Image width 240 mm
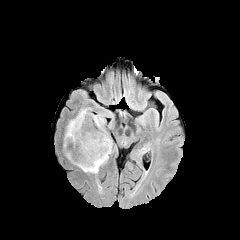
FLAIR MRI.
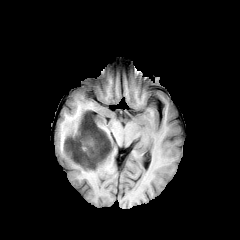
T1-weighted MRI.
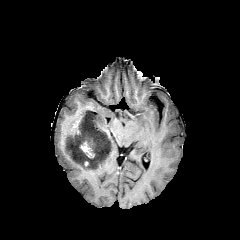
Same slice, post-contrast T1-weighted MR image.
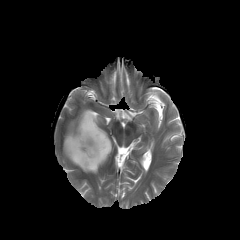
T2-weighted MRI.
Findings:
* non-enhancing tumor core: 67:110:110:168
* enhancing tumor: 79:140:94:157
* edema: 63:107:92:148, 94:113:105:129, 66:149:113:173